240x240; Head; Slice 82/155
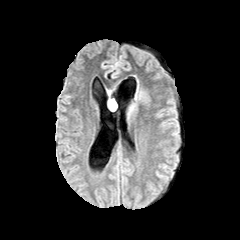
FLAIR MRI.
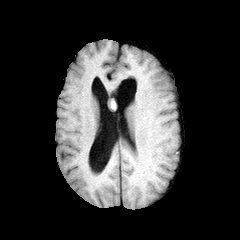
T1-weighted magnetic resonance.
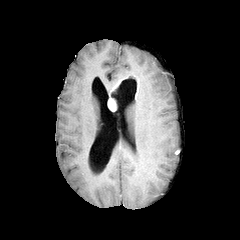
Post-contrast T1-weighted MR.
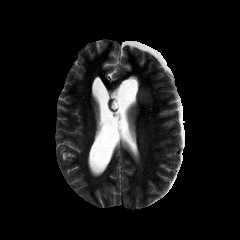
T2-weighted magnetic resonance of the same slice.
enhancing tumor: bbox(108, 98, 115, 111)